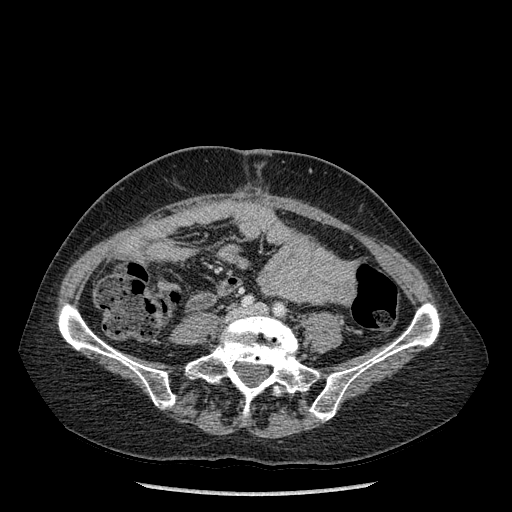

CT
3 bone regions are located at x1=186, y1=313, x2=319, y2=416; x1=58, y1=303, x2=175, y2=408; x1=309, y1=303, x2=439, y2=420.